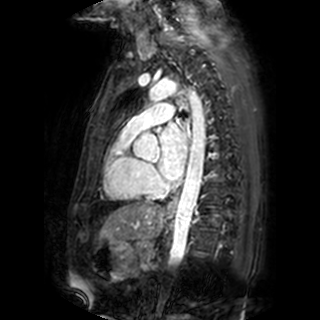 320x320. Magnetic resonance.

Left atrium at box=[157, 122, 186, 181].